CT image; Slice 138/212; Abdomen; Image width 350 mm
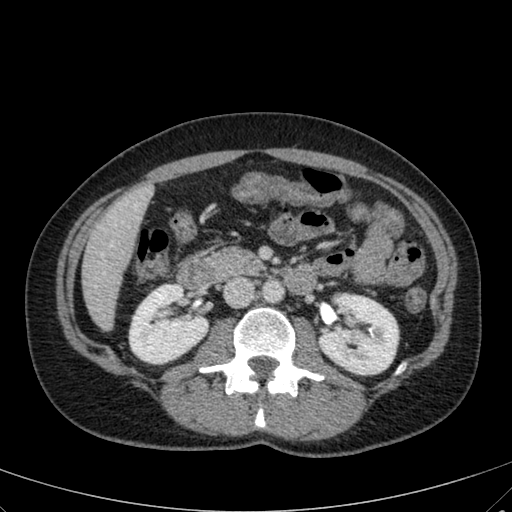

Kidney: bounding box 319, 294, 397, 374; 130, 285, 207, 363.
Liver: bounding box 82, 195, 147, 330.